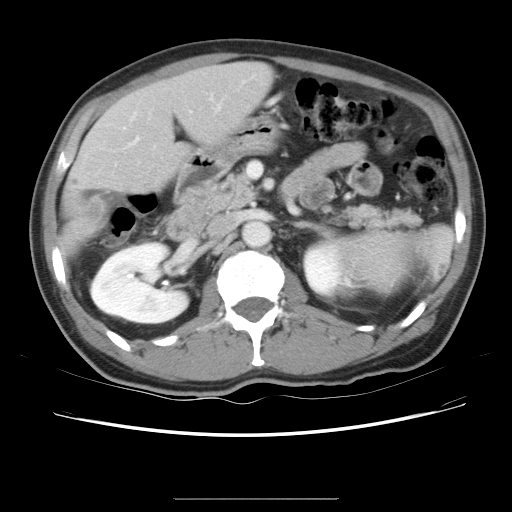

CT slice.
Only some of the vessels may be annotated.
4 hepatic vessel regions are bounded by <bbox>127, 136, 139, 146</bbox>, <bbox>124, 127, 126, 129</bbox>, <bbox>130, 112, 136, 119</bbox>, <bbox>210, 94, 220, 111</bbox>.